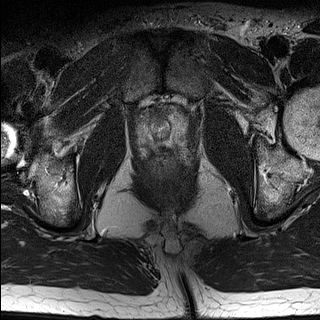
T2-weighted MR image.
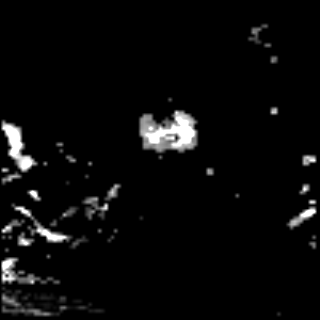
ADC magnetic resonance.
Prostate.
<segmentation>
  <prostate_peripheral_zone>[x1=140, y1=113, x2=187, y2=142]</prostate_peripheral_zone>
  <prostate_transition_zone>[x1=148, y1=113, x2=172, y2=138]</prostate_transition_zone>
</segmentation>